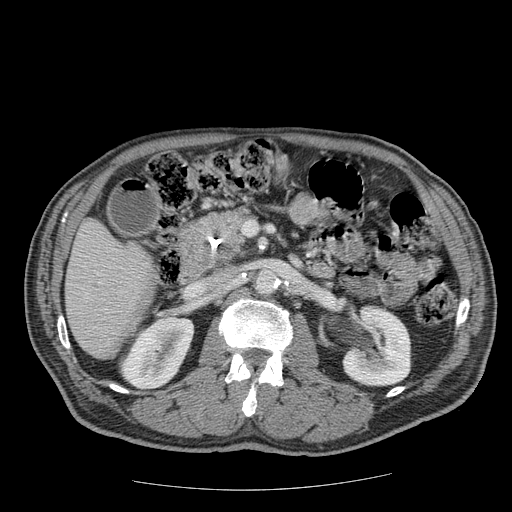 Computed tomography

{
  "pancreatic_tumor": [
    "left=185, top=212, right=244, bottom=267"
  ],
  "pancreas": [
    "left=203, top=205, right=259, bottom=268"
  ]
}